Liver. CT scan slice. Image size 512x512.
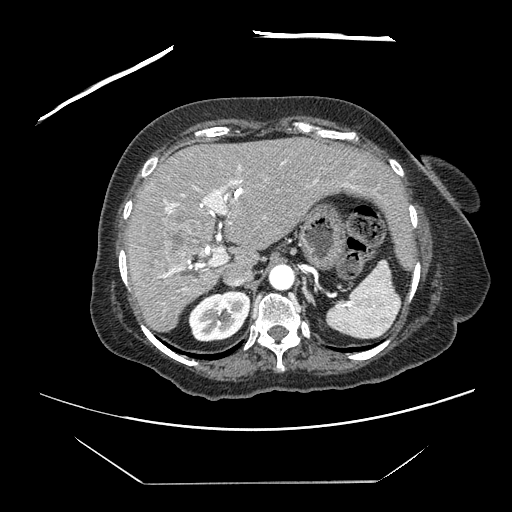

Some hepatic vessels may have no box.
<segmentation>
  <liver_tumor>region(166, 220, 206, 263)</liver_tumor>
  <hepatic_vessel>region(189, 262, 192, 267); region(230, 180, 240, 183); region(210, 248, 226, 265); region(163, 267, 182, 276); region(164, 199, 178, 213); region(181, 194, 183, 196); region(195, 265, 199, 269); region(199, 186, 227, 214)</hepatic_vessel>
</segmentation>